Slice index 55.
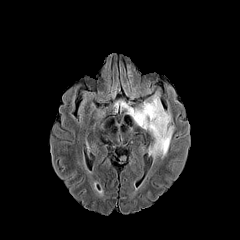
FLAIR MR image.
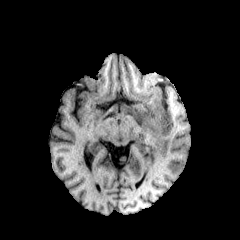
T1-weighted MR image.
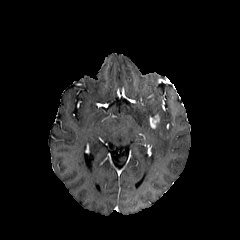
Post-contrast T1-weighted magnetic resonance of the same slice.
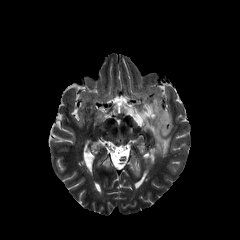
T2-weighted MR image.
* enhancing tumor: (x1=149, y1=114, x2=159, y2=128)
* edema: (x1=127, y1=92, x2=173, y2=160)